Slice index 137. CT image. Field of view 400x400 mm. Pelvis.
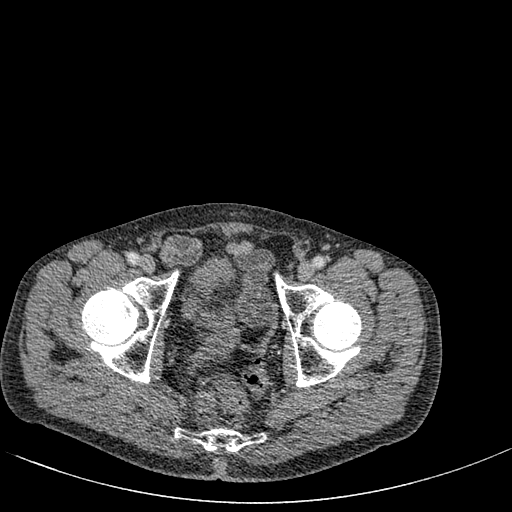
{
  "urinary_bladder": [
    "box(185, 252, 240, 342)"
  ]
}